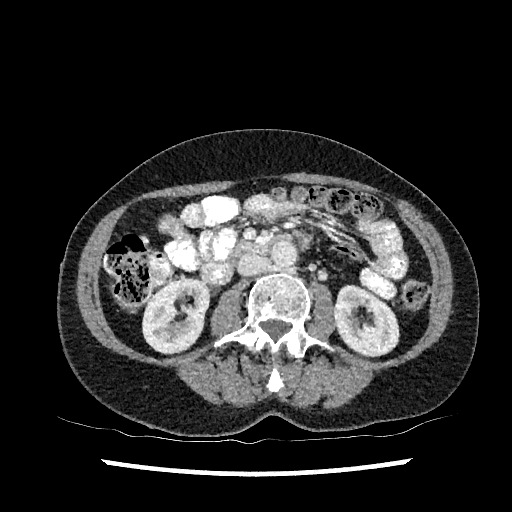 CT

Kidney = <box>143,279,209,352</box>, <box>334,286,398,355</box>.